CT image
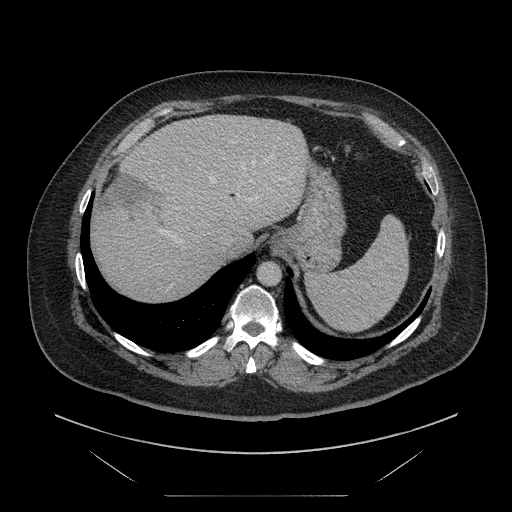
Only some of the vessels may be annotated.
Liver tumor = box=[98, 174, 161, 216].
Hepatic vessel = box=[250, 161, 256, 170]; box=[160, 230, 183, 242]; box=[260, 155, 273, 164]; box=[243, 166, 247, 174]; box=[249, 178, 253, 182].